512x512 | Slice index 335 | Computed tomography | Field of view 338x338 mm

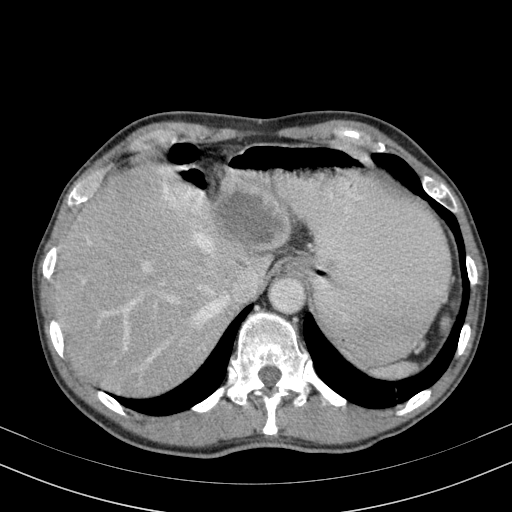
{
  "liver": [
    "x1=55 y1=159 x2=291 y2=396"
  ],
  "focal_liver_lesion": [
    "x1=214 y1=192 x2=280 y2=243"
  ]
}